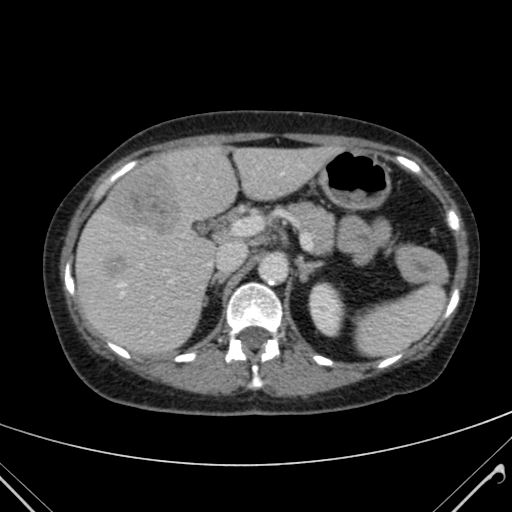

CT slice. The liver appears at l=77, t=145, r=330, b=355. The kidney is at l=311, t=286, r=338, b=330. 2 liver lesion regions appear at l=110, t=162, r=183, b=236; l=102, t=256, r=126, b=276.